Image size 512x512; Slice index 388; CT image
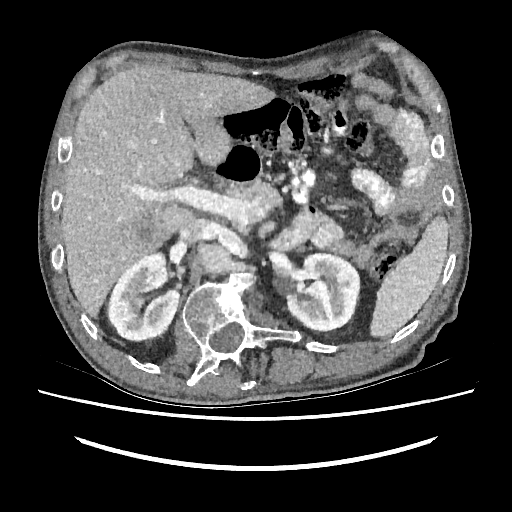

* hepatic lesion: (139, 224, 155, 241)
* liver: (63, 67, 274, 316)
* kidney: (109, 254, 178, 340), (288, 254, 359, 330)